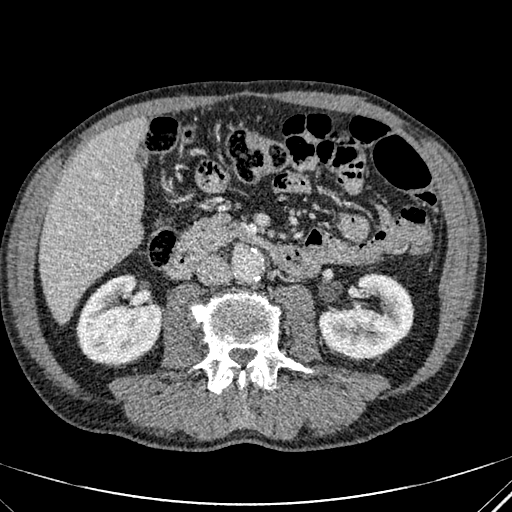

512x512 px | CT slice
Kidney — 320,275,412,357; 78,276,160,362.
Liver — 40,118,145,321.